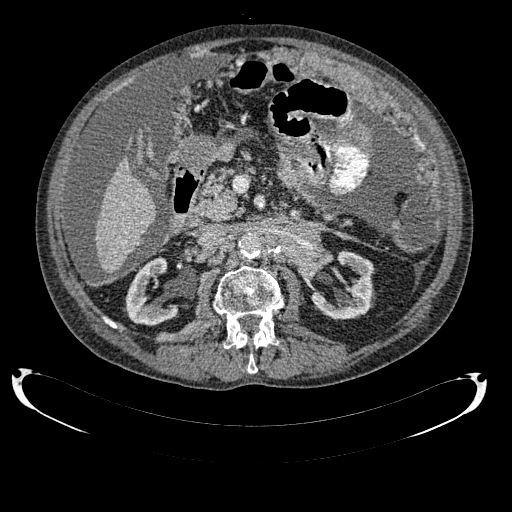 CT. Abdomen.
<segmentation>
  <kidney>x1=126 y1=258 x2=177 y2=325, x1=310 y1=251 x2=373 y2=318</kidney>
  <liver>x1=95 y1=156 x2=155 y2=273</liver>
</segmentation>